Brain
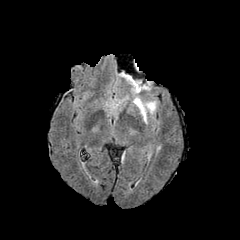
FLAIR MR image.
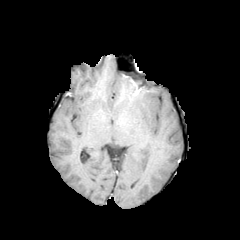
T1-weighted MR image of the same slice.
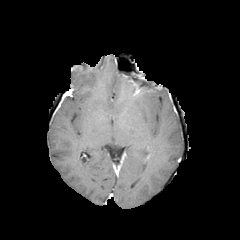
Post-contrast T1-weighted magnetic resonance.
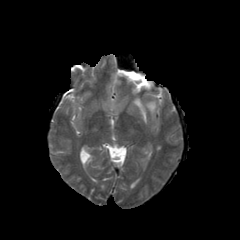
T2-weighted MR image.
Edema = (118, 73, 157, 123).